Slice 87/155. Head.
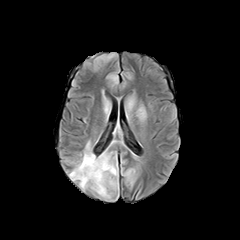
FLAIR MR.
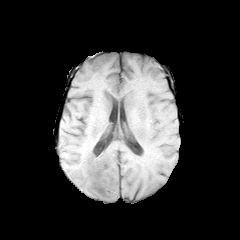
T1-weighted MRI of the same slice.
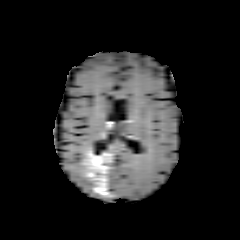
Same slice, post-contrast T1-weighted MR.
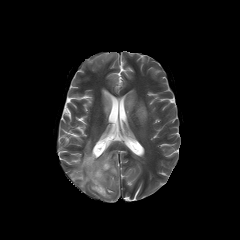
T2-weighted MRI.
Enhancing tumor — 84,153,109,195.
Edema — 106,162,117,174; 71,152,91,187.
Non-enhancing tumor core — 99,176,109,194; 86,167,97,188.